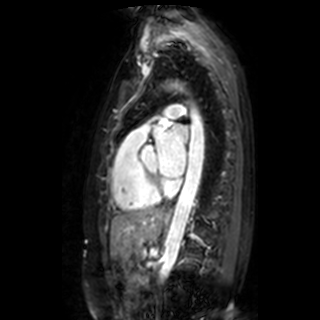
MRI. left atrium: <box>155,125,188,177</box>